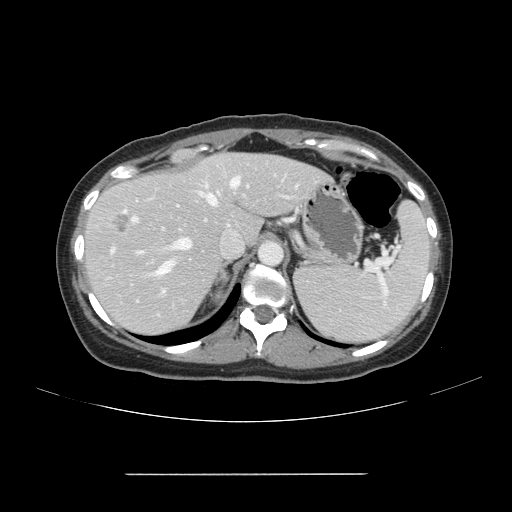 CT; 512x512
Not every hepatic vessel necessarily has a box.
The liver tumor appears at <box>115,216,131,232</box>. 9 hepatic vessel regions appear at <box>138,251,141,253</box>, <box>132,217,137,221</box>, <box>172,238,190,248</box>, <box>124,209,126,212</box>, <box>152,261,173,275</box>, <box>206,183,207,187</box>, <box>111,248,113,252</box>, <box>231,176,239,186</box>, <box>199,192,216,205</box>.